CT image. Image width 392 mm. Slice 53 of 84. 512x512. Abdomen. 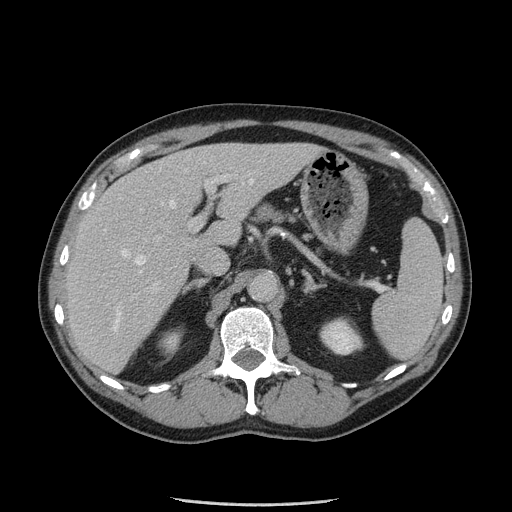
Annotated regions:
- pancreas: [252,202,288,224]